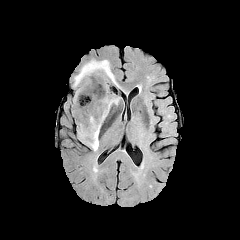
FLAIR magnetic resonance.
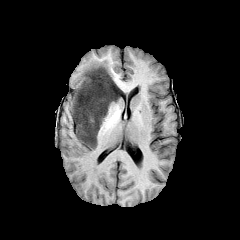
T1-weighted magnetic resonance.
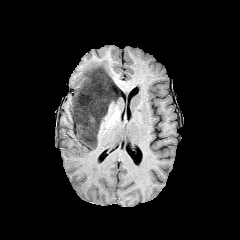
Post-contrast T1-weighted magnetic resonance of the same slice.
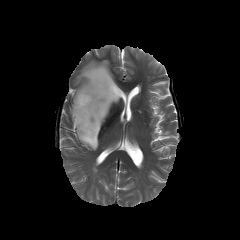
T2-weighted MR image.
Head
The non-enhancing tumor core is bounded by (72,66,120,148). 2 edema regions are located at (81,84,103,98), (73,60,111,88).